Slice 58/155; Field of view 240 mm wide, 1.00 mm slice spacing
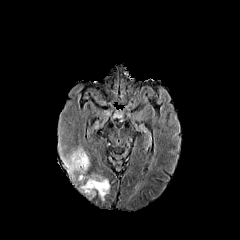
FLAIR magnetic resonance.
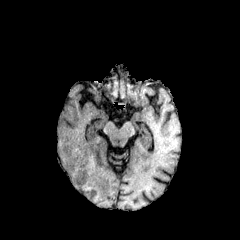
Same slice, T1-weighted MRI.
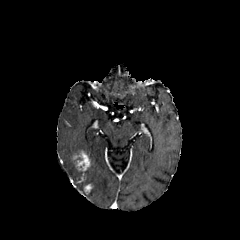
Post-contrast T1-weighted MRI of the same slice.
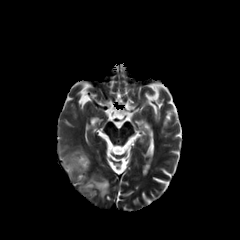
Same slice, T2-weighted MRI.
{
  "enhancing_tumor": [
    {"x1": 73, "y1": 150, "x2": 90, "y2": 170},
    {"x1": 84, "y1": 184, "x2": 92, "y2": 194}
  ],
  "edema": [
    {"x1": 79, "y1": 174, "x2": 110, "y2": 200},
    {"x1": 63, "y1": 151, "x2": 78, "y2": 179}
  ]
}